CT scan slice | Field of view 388x388 mm | Slice 481 of 733

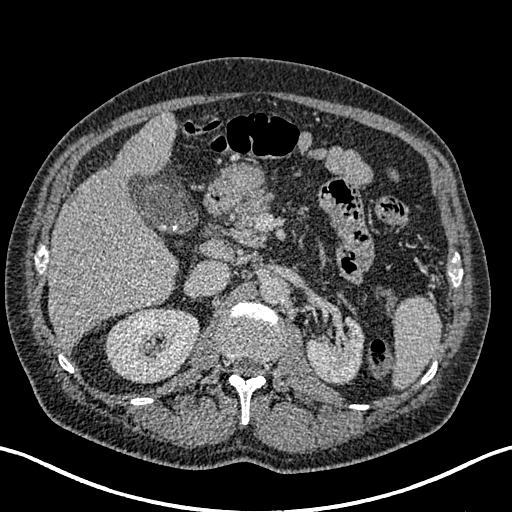

Liver: bounding box bbox=[49, 114, 176, 350].
Kidney: bounding box bbox=[307, 319, 362, 382]; bbox=[107, 309, 198, 382].